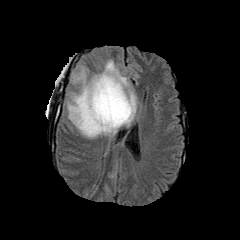
FLAIR MRI.
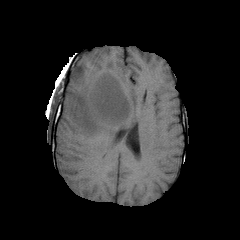
T1-weighted MR of the same slice.
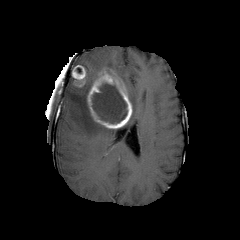
Post-contrast T1-weighted MR image.
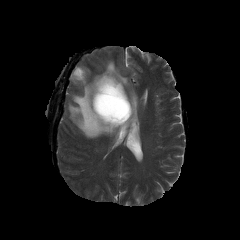
T2-weighted MR of the same slice.
Head
Segmented structures:
- edema: region(104, 59, 138, 127); region(66, 66, 117, 138)
- enhancing tumor: region(71, 65, 87, 86); region(87, 68, 132, 128)
- non-enhancing tumor core: region(91, 84, 127, 123)